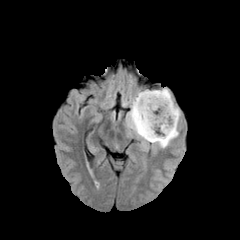
FLAIR MRI.
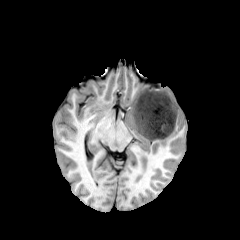
T1-weighted magnetic resonance.
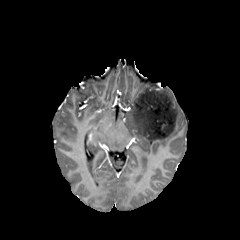
Post-contrast T1-weighted MRI of the same slice.
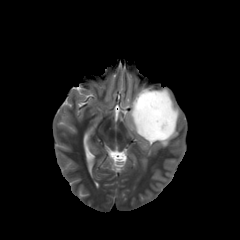
T2-weighted MR image.
Brain; 240x240 px
edema:
  - region(121, 86, 181, 151)
non-enhancing_tumor_core:
  - region(132, 90, 176, 141)